CT scan slice, Image size 512x512
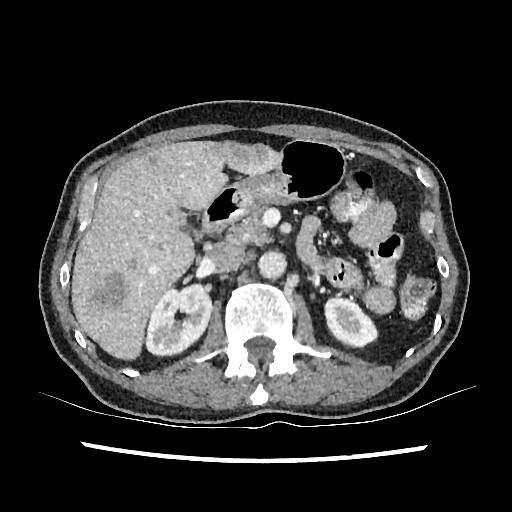 <segmentation>
  <liver_lesion>l=89, t=271, r=127, b=309; l=126, t=259, r=135, b=268; l=215, t=142, r=268, b=165</liver_lesion>
  <liver>l=72, t=142, r=280, b=358</liver>
  <kidney>l=146, t=285, r=211, b=354; l=325, t=298, r=376, b=346</kidney>
</segmentation>